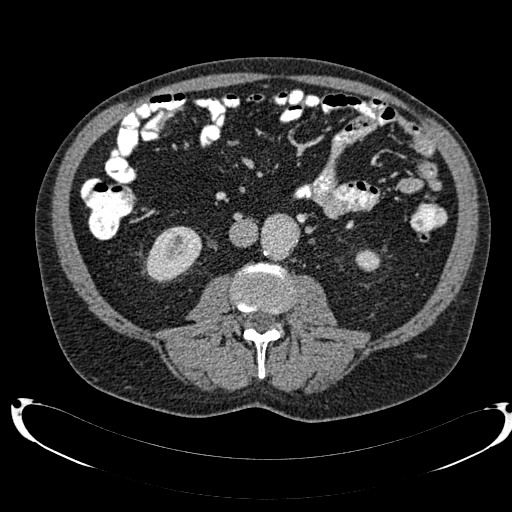 Abdomen | CT

2 kidney regions are located at x1=146 y1=226 x2=201 y2=281, x1=355 y1=250 x2=379 y2=271.